Liver; CT
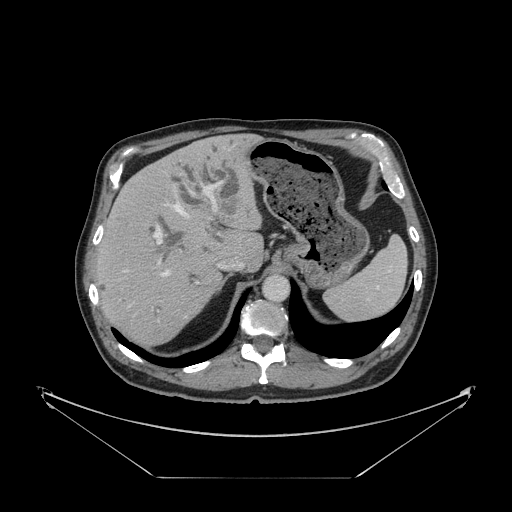 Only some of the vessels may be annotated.
<segmentation>
  <hepatic_vessel>196, 282, 197, 283; 203, 182, 220, 210; 153, 227, 161, 243; 165, 201, 188, 217; 158, 261, 159, 264; 161, 271, 169, 275; 189, 190, 192, 193; 124, 270, 126, 271</hepatic_vessel>
  <liver_tumor>215, 198, 240, 217</liver_tumor>
</segmentation>